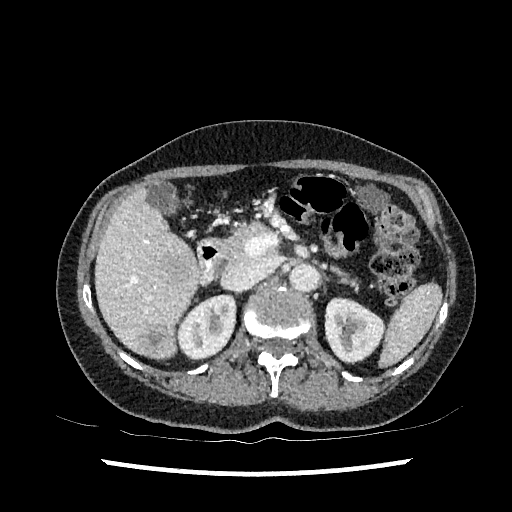

CT scan slice

Findings:
- focal liver lesion: x1=167, y1=255, x2=193, y2=282; x1=141, y1=326, x2=173, y2=354
- kidney: x1=178, y1=295, x2=235, y2=358; x1=325, y1=299, x2=383, y2=361
- liver: x1=96, y1=188, x2=198, y2=357